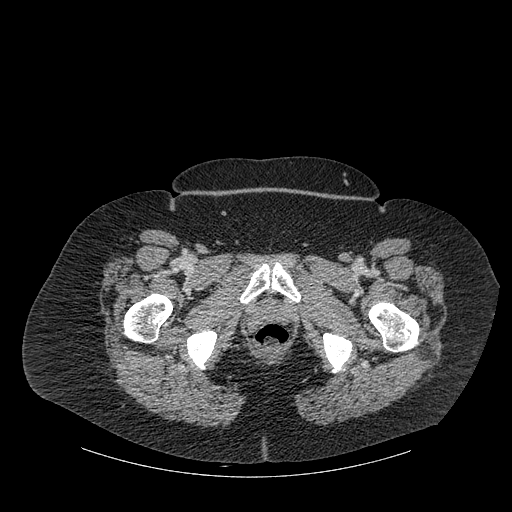 CT slice

{"bone": ["[x1=187, y1=330, x2=216, y2=369]", "[x1=124, y1=294, x2=172, y2=342]", "[x1=240, y1=262, x2=300, y2=303]", "[x1=368, y1=302, x2=419, y2=351]", "[x1=323, y1=333, x2=351, y2=372]"]}